FLAIR MR.
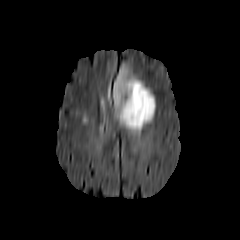
T1-weighted magnetic resonance.
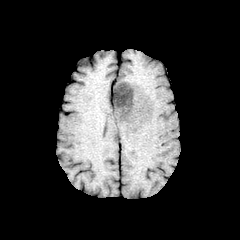
Post-contrast T1-weighted magnetic resonance.
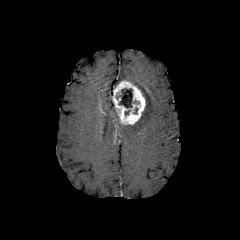
T2-weighted MR image.
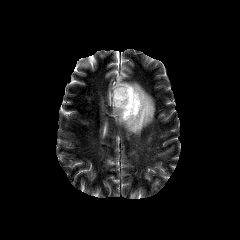
Head
Edema at 113, 65, 128, 89; 123, 79, 155, 136.
Non-enhancing tumor core at 119, 88, 139, 107.
Enhancing tumor at 112, 81, 145, 124.